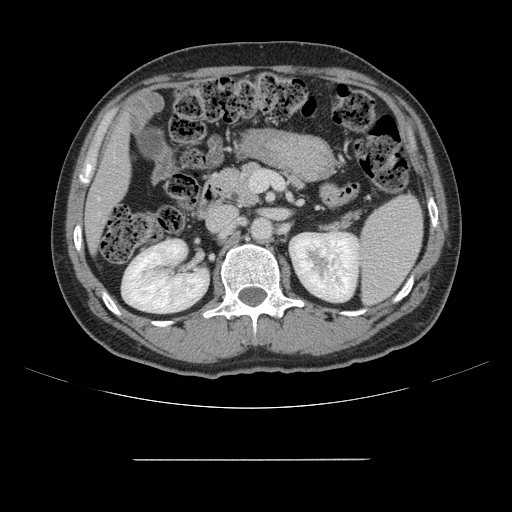
CT

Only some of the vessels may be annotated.
{"hepatic_vessel": ["box=[98, 198, 99, 200]"]}